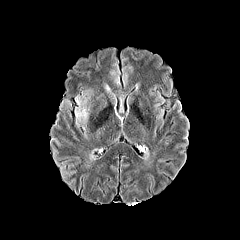
FLAIR MR image.
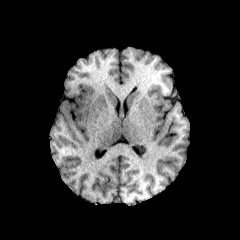
T1-weighted MRI of the same slice.
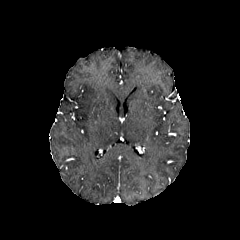
Post-contrast T1-weighted MR of the same slice.
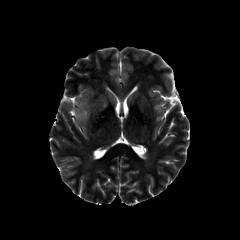
T2-weighted MR.
Edema: (74, 96, 89, 136).